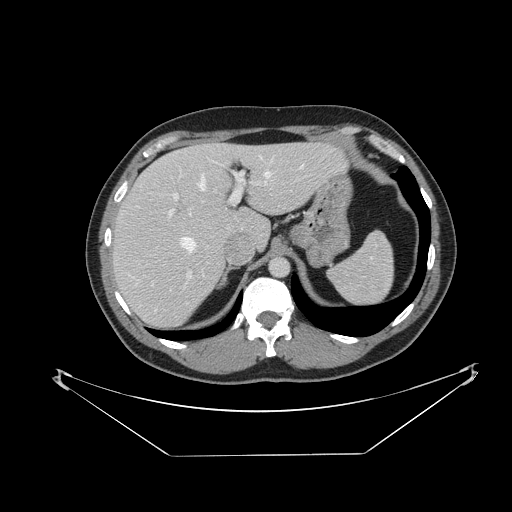 CT

Spleen: <bbox>329, 232, 393, 306</bbox>.